Slice 69 of 81, CT scan slice, 512x512

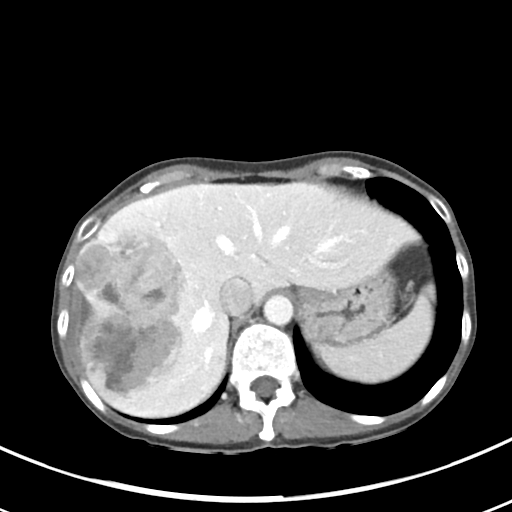 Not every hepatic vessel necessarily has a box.
Liver tumor at box=[80, 226, 189, 395].
Hepatic vessel at box=[217, 236, 233, 253]; box=[193, 309, 210, 329]; box=[255, 225, 259, 234]; box=[278, 229, 284, 238]; box=[204, 353, 208, 356].